240x240 px. Slice index 48. Head.
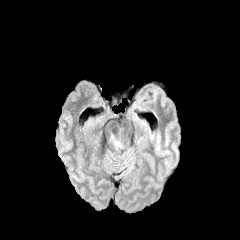
FLAIR MR.
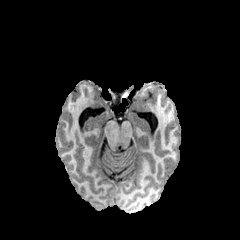
Same slice, T1-weighted magnetic resonance.
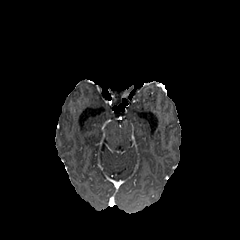
Same slice, post-contrast T1-weighted MR.
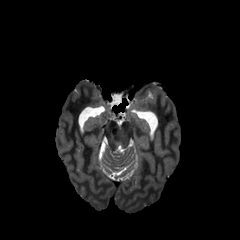
T2-weighted MR image.
• edema: bbox=[110, 135, 122, 150]